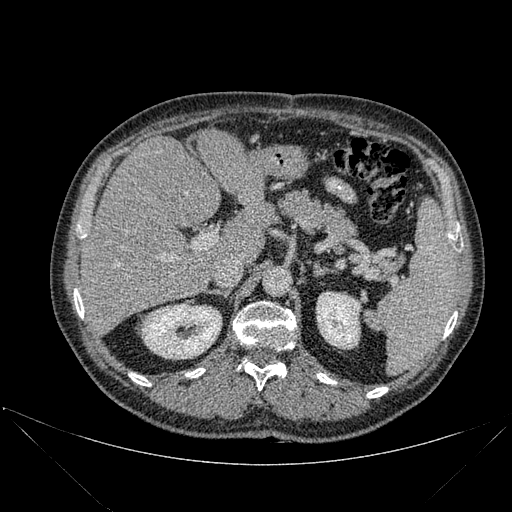
CT.

Segmented structures:
* kidney: (x1=142, y1=304, x2=221, y2=358), (x1=316, y1=292, x2=360, y2=348)
* liver: (x1=198, y1=128, x2=271, y2=266), (x1=79, y1=136, x2=222, y2=336)
* bone: (x1=443, y1=311, x2=457, y2=338), (x1=242, y1=359, x2=286, y2=390), (x1=185, y1=368, x2=205, y2=377), (x1=367, y1=387, x2=387, y2=397), (x1=233, y1=301, x2=296, y2=350), (x1=129, y1=373, x2=150, y2=386), (x1=317, y1=373, x2=336, y2=384), (x1=74, y1=289, x2=84, y2=318), (x1=448, y1=224, x2=459, y2=245), (x1=77, y1=224, x2=86, y2=238)